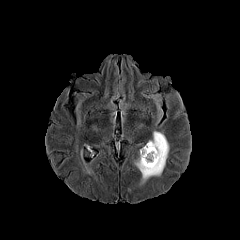
FLAIR MRI.
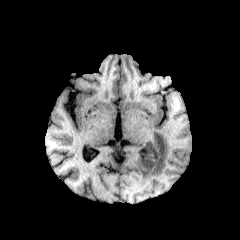
T1-weighted magnetic resonance.
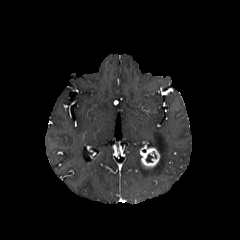
Post-contrast T1-weighted MRI.
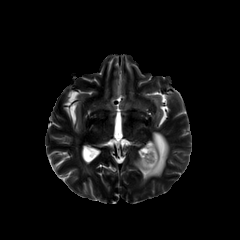
Same slice, T2-weighted magnetic resonance.
240x240. Head.
Edema at x1=136, y1=131, x2=169, y2=181.
Non-enhancing tumor core at x1=145, y1=151, x2=156, y2=163.
Enhancing tumor at x1=141, y1=147, x2=159, y2=166.